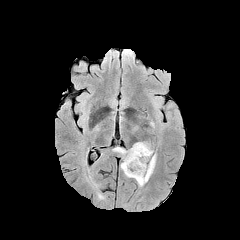
FLAIR MR.
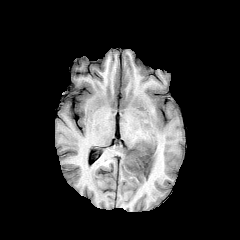
T1-weighted magnetic resonance of the same slice.
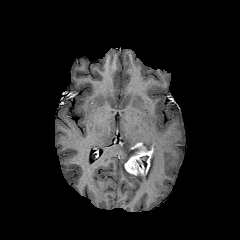
Same slice, post-contrast T1-weighted MRI.
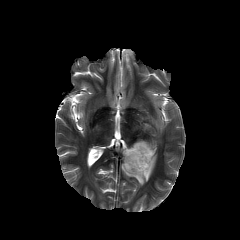
Same slice, T2-weighted MR image.
Non-enhancing tumor core: [x1=137, y1=155, x2=148, y2=176], [x1=131, y1=147, x2=151, y2=156].
Enhancing tumor: [x1=125, y1=147, x2=153, y2=175].
Edema: [x1=112, y1=147, x2=156, y2=186], [x1=132, y1=141, x2=152, y2=147].